Slice 69/155 | Image width 240 mm
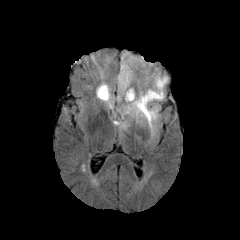
FLAIR MR.
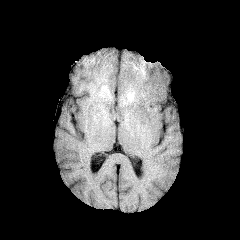
T1-weighted magnetic resonance.
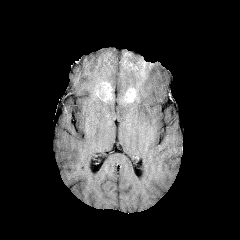
Same slice, post-contrast T1-weighted MR image.
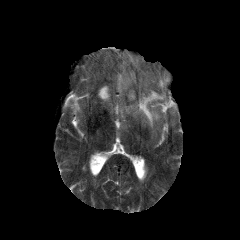
T2-weighted MR.
edema:
  - <bbox>118, 52, 138, 98</bbox>
  - <bbox>123, 75, 167, 131</bbox>
enhancing_tumor:
  - <bbox>126, 89, 135, 102</bbox>
  - <bbox>102, 86, 109, 98</bbox>
non-enhancing_tumor_core:
  - <bbox>124, 59, 142, 68</bbox>